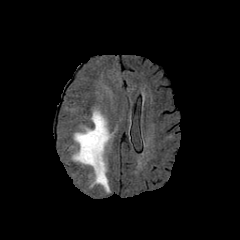
FLAIR MR image.
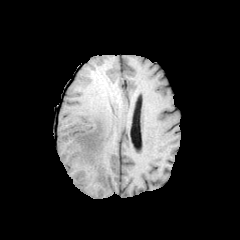
T1-weighted MR image of the same slice.
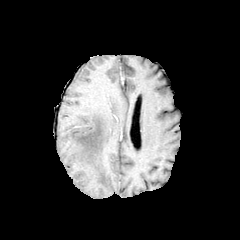
Post-contrast T1-weighted MR of the same slice.
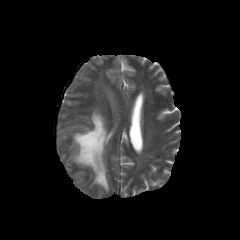
T2-weighted MR image.
<segmentation>
  <edema>box=[69, 109, 111, 191]</edema>
</segmentation>